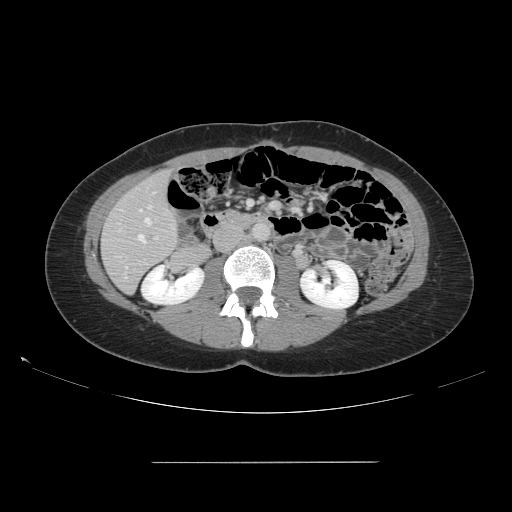 Abdomen; CT slice
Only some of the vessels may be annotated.
{
  "hepatic_vessel": [
    "155, 237, 157, 238",
    "125, 267, 127, 270",
    "148, 206, 151, 208",
    "119, 229, 120, 231",
    "138, 234, 145, 242",
    "125, 277, 126, 278",
    "145, 219, 150, 224"
  ]
}